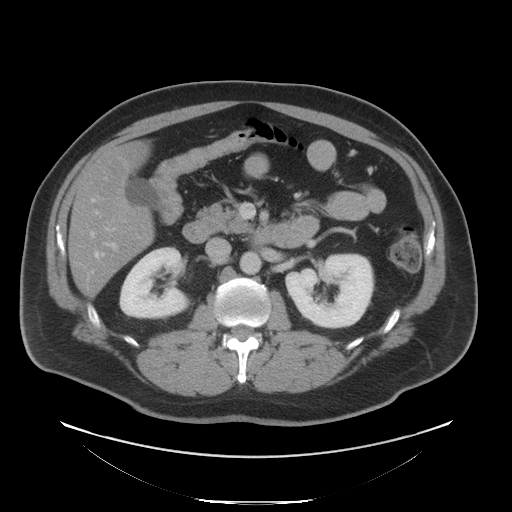

Abdomen, CT slice

* pancreas: box(198, 200, 251, 233)